FLAIR MR.
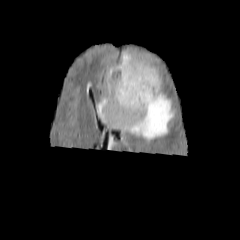
T1-weighted MR image.
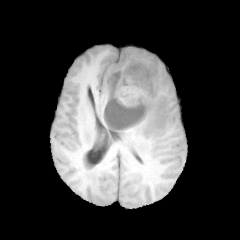
Post-contrast T1-weighted MRI.
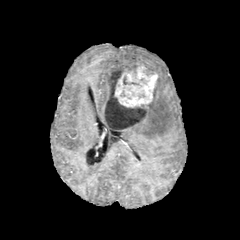
T2-weighted magnetic resonance.
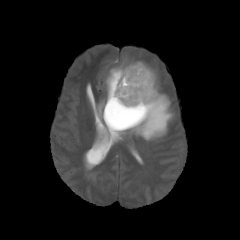
Head
- edema: box(115, 56, 155, 71); box(98, 98, 105, 120); box(106, 88, 176, 140)
- enhancing tumor: box(115, 66, 157, 107)
- non-enhancing tumor core: box(104, 64, 150, 129)